CT image
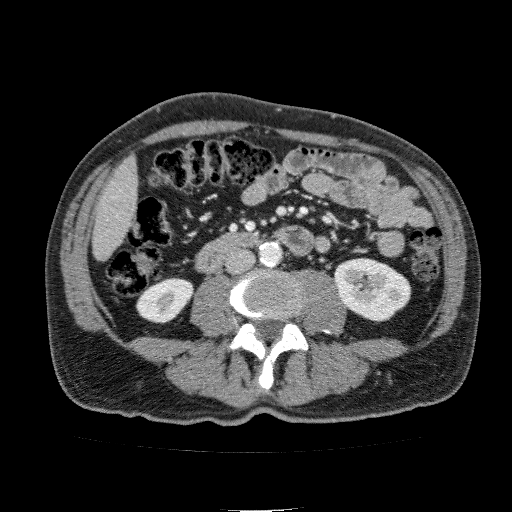
2 kidney regions appear at [335,259,409,320], [137,279,192,321]. The liver lies within [92,154,138,261].